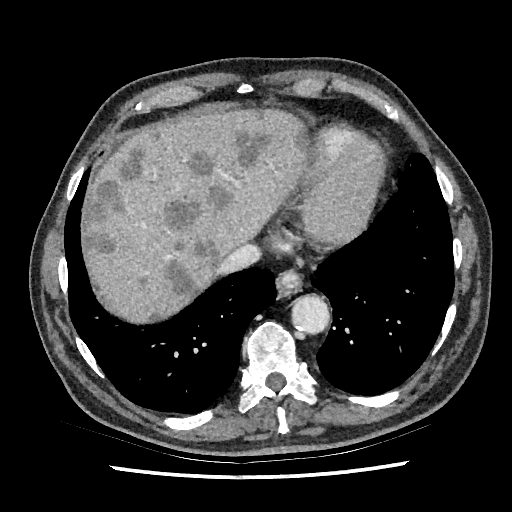 CT slice
13 focal liver lesion regions are located at [294,128,306,152], [162,260,196,297], [255,110,265,119], [174,242,183,251], [149,130,162,142], [187,150,213,178], [83,179,125,254], [135,275,148,288], [194,237,221,270], [235,130,274,167], [119,149,144,182], [162,184,232,230], [149,314,160,320]. The liver is bounded by [86,108,306,320].